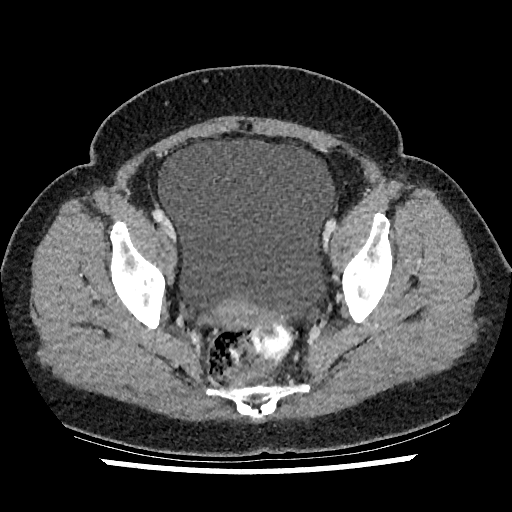

Lower abdomen; CT image
The urinary bladder lies within l=158, t=139, r=334, b=322.